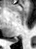
Hippocampus; MRI

Annotated regions:
* posterior hippocampus: 10,39,17,42